Liver | Computed tomography | Slice index 617

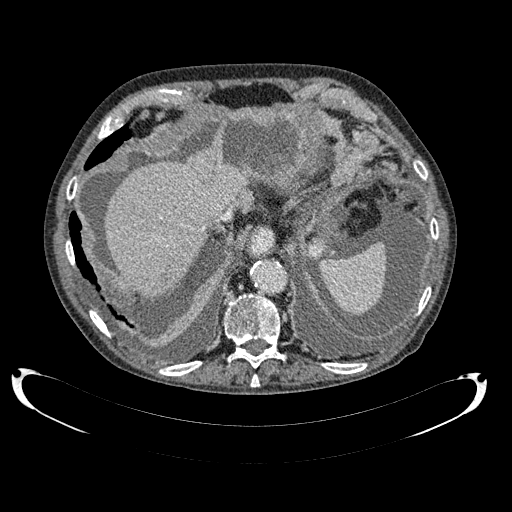
- liver: [104, 148, 246, 295]